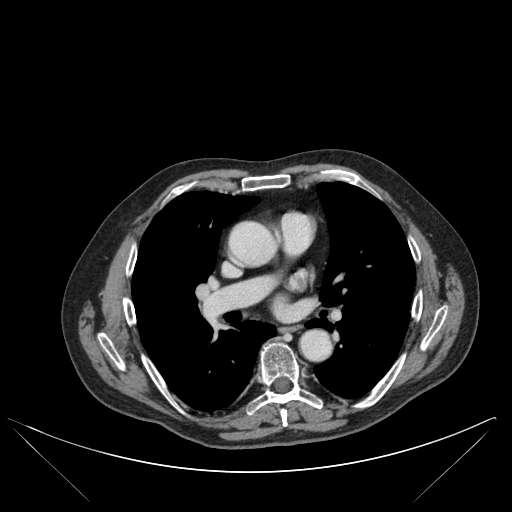

Thorax; CT image
2 lung regions are bounded by [305, 182, 414, 397], [132, 191, 275, 410]. 12 bone regions are bounded by [280, 409, 286, 425], [421, 307, 446, 349], [248, 343, 322, 414], [355, 355, 405, 407], [412, 291, 422, 319], [98, 333, 124, 369], [142, 355, 172, 402], [123, 298, 135, 324], [409, 238, 420, 260], [335, 170, 363, 185], [126, 246, 136, 274], [242, 174, 289, 190].